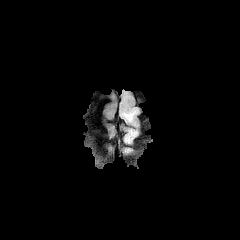
FLAIR MR.
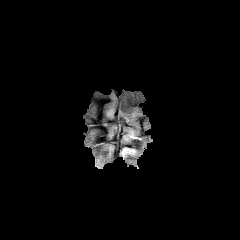
Same slice, T1-weighted MR.
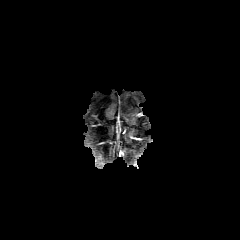
Post-contrast T1-weighted MR of the same slice.
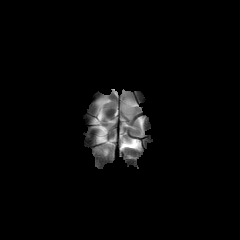
T2-weighted MRI.
<segmentation>
  <edema>124,116,139,143; 119,90,139,121</edema>
  <non-enhancing_tumor_core>124,106,135,131</non-enhancing_tumor_core>
</segmentation>